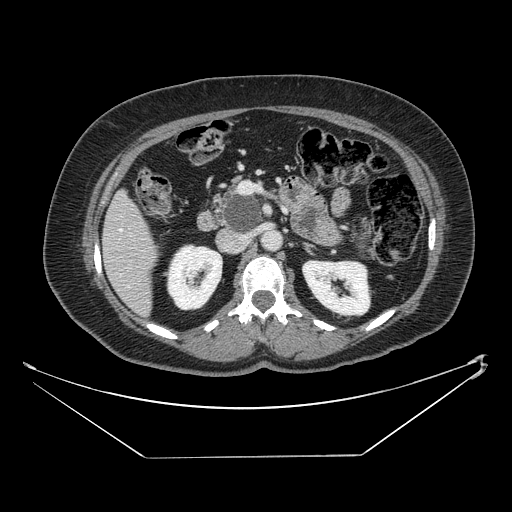
Computed tomography, Abdomen
The pancreas is at x1=211, y1=177, x2=263, y2=234. The pancreatic tumor is located at x1=225, y1=196, x2=260, y2=231.